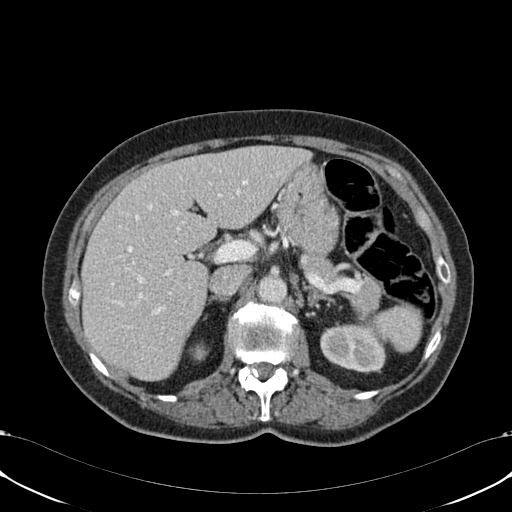

Abdomen; CT

• liver: [83,145,311,380], [225,263,251,274]
• kidney: [321,325,384,370]